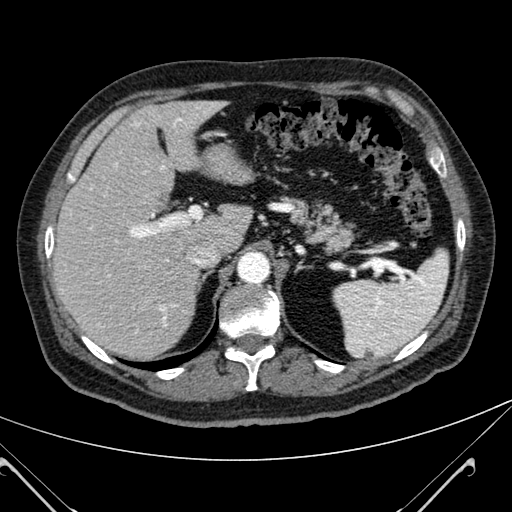
CT scan slice, Liver

Liver: region(51, 99, 247, 358).